512x512 px. CT scan slice. Field of view 373x373 mm. 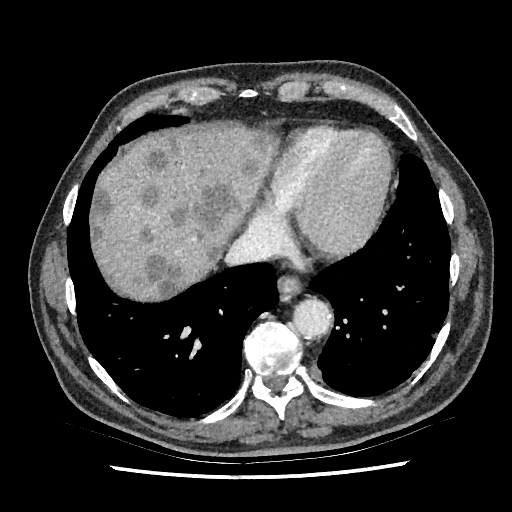 Annotated regions:
• liver: 92:124:277:299
• hepatic lesion: 170:181:238:230, 169:139:180:154, 141:183:161:208, 240:151:258:176, 126:166:136:177, 132:275:143:286, 198:168:204:177, 143:253:183:298, 193:228:204:243, 148:149:167:170, 91:179:111:242, 140:229:153:243, 205:244:222:264, 250:132:267:151